Field of view 240 mm wide, 1.00 mm slice spacing. Image size 240x240. Head.
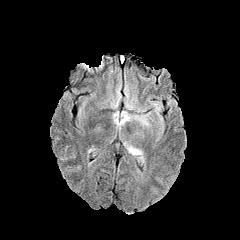
FLAIR MRI.
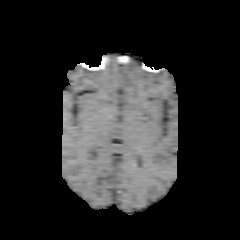
T1-weighted MR.
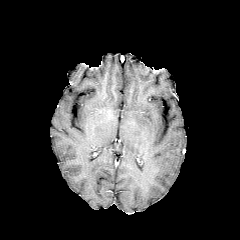
Post-contrast T1-weighted MR image.
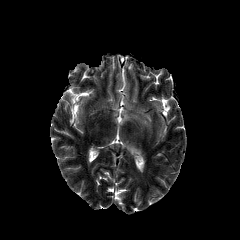
Same slice, T2-weighted MR image.
edema:
  - rect(123, 141, 145, 162)
  - rect(112, 73, 153, 132)
  - rect(148, 100, 162, 117)
  - rect(105, 77, 121, 109)